Liver, Slice 491 of 683, CT

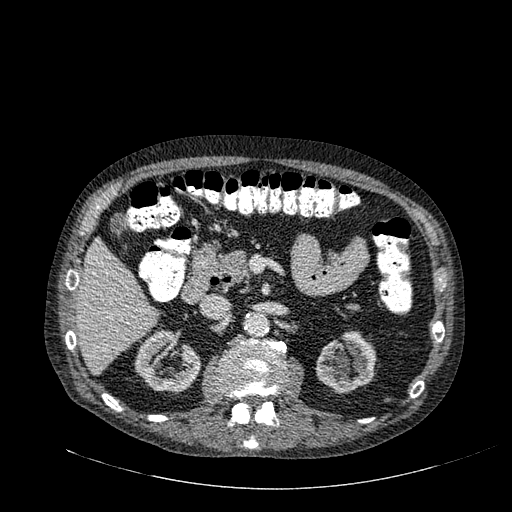
The liver appears at box=[78, 238, 157, 373]. 2 kidney regions are bounded by box=[134, 329, 201, 392]; box=[315, 331, 375, 393].